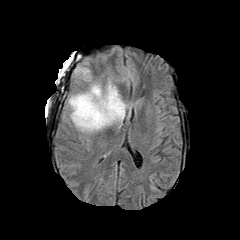
FLAIR magnetic resonance.
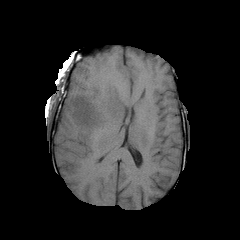
T1-weighted magnetic resonance.
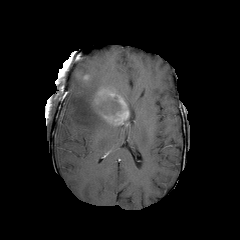
Post-contrast T1-weighted MR image.
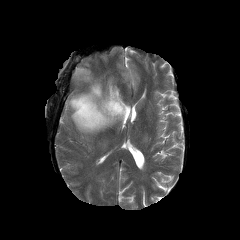
Same slice, T2-weighted magnetic resonance.
Image size 240x240, Brain
<segmentation>
  <edema><bbox>74, 65, 89, 76</bbox>, <bbox>66, 83, 110, 132</bbox></edema>
  <non-enhancing_tumor_core><bbox>99, 97, 121, 115</bbox></non-enhancing_tumor_core>
  <enhancing_tumor><bbox>91, 88, 128, 124</bbox></enhancing_tumor>
</segmentation>